Computed tomography
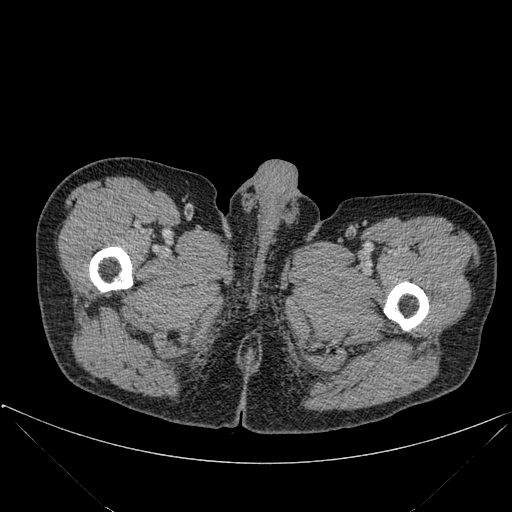

Bone: <box>384,282,428,330</box>, <box>89,247,132,291</box>.